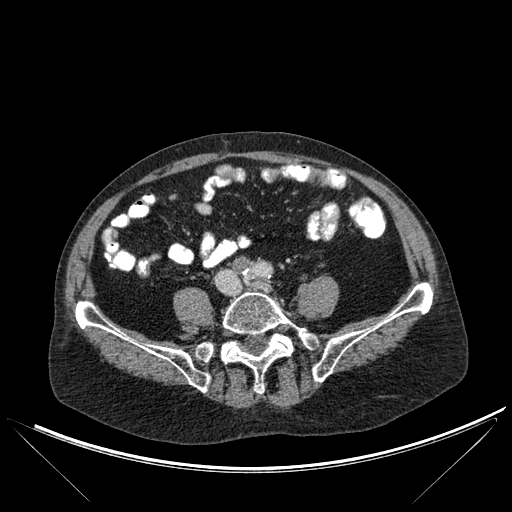

Computed tomography, 512x512

5 bone regions are bounded by [x1=313, y1=283, x2=432, y2=381], [x1=297, y1=328, x2=313, y2=348], [x1=221, y1=292, x2=292, y2=393], [x1=75, y1=301, x2=210, y2=392], [x1=196, y1=343, x2=213, y2=361].